Abdomen; CT scan slice; Image size 512x512; Slice 20 of 134
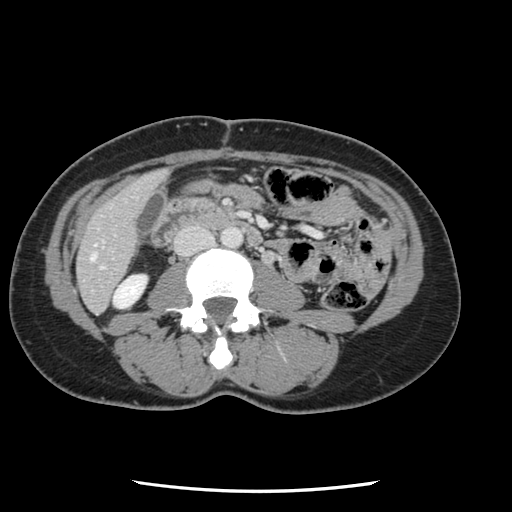

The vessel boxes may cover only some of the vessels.
- hepatic vessel: region(100, 266, 102, 267); region(90, 253, 95, 259)